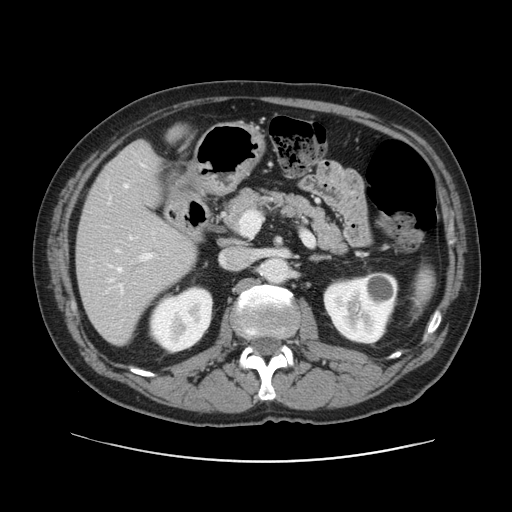 Image size 512x512. Liver. CT scan slice.
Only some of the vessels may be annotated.
<segmentation>
  <hepatic_vessel>x1=107 y1=198 x2=110 y2=203, x1=117 y1=267 x2=121 y2=271, x1=140 y1=254 x2=151 y2=260, x1=124 y1=184 x2=127 y2=187, x1=118 y1=284 x2=122 y2=290, x1=109 y1=279 x2=112 y2=281, x1=130 y1=236 x2=131 y2=238, x1=107 y1=264 x2=110 y2=266, x1=115 y1=249 x2=118 y2=251</hepatic_vessel>
</segmentation>